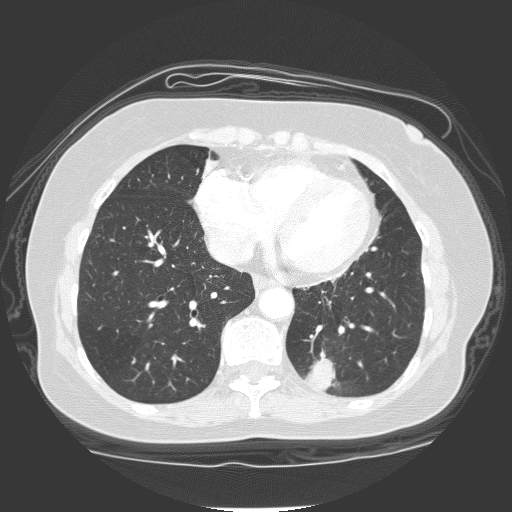

CT scan slice.
Lung tumor: bounding box {"x1": 307, "y1": 358, "x2": 341, "y2": 390}.